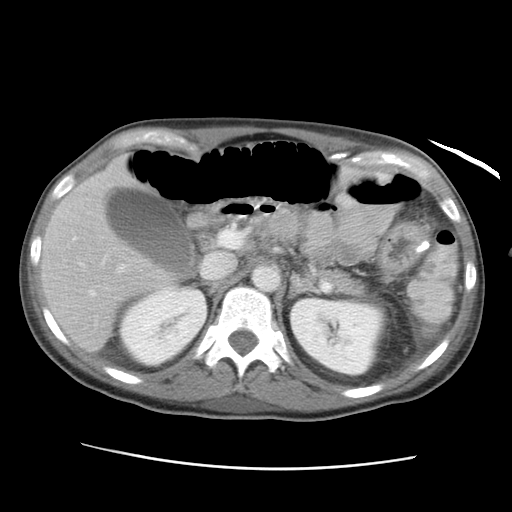 Computed tomography; 512x512
Annotated regions:
- kidney: (121, 288, 206, 364), (290, 298, 383, 374)
- liver: (41, 159, 177, 350)